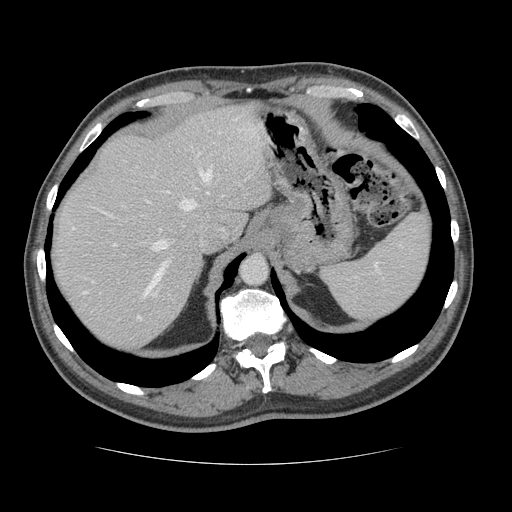
Liver; CT scan slice
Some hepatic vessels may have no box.
[15/16] hepatic vessel: 159,229,161,230; 146,201,148,202; 83,291,86,293; 98,209,112,216; 180,199,195,209; 152,240,167,249; 138,316,140,318; 163,191,168,192; 207,191,209,193; 113,243,115,245; 197,153,198,155; 165,261,169,264; 200,170,211,182; 144,265,164,296; 233,117,237,119